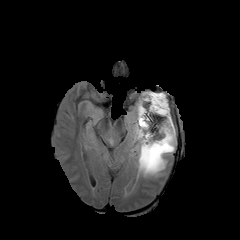
FLAIR MR image.
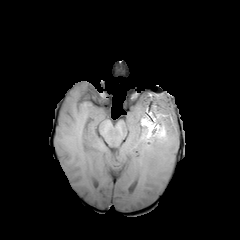
T1-weighted MR.
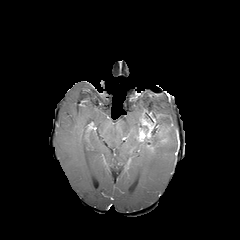
Post-contrast T1-weighted MR image.
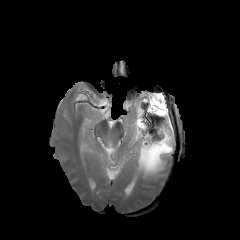
T2-weighted MRI.
{
  "enhancing_tumor": [
    "(left=136, top=127, right=150, bottom=141)",
    "(left=139, top=117, right=149, bottom=127)"
  ],
  "edema": [
    "(left=124, top=91, right=176, bottom=177)"
  ],
  "non-enhancing_tumor_core": [
    "(left=138, top=110, right=161, bottom=135)",
    "(left=144, top=137, right=153, bottom=152)"
  ]
}